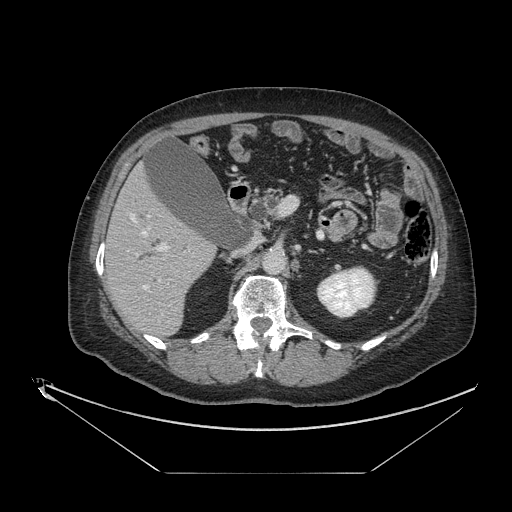 CT scan slice | 512x512

Pancreas — box(264, 187, 283, 211).